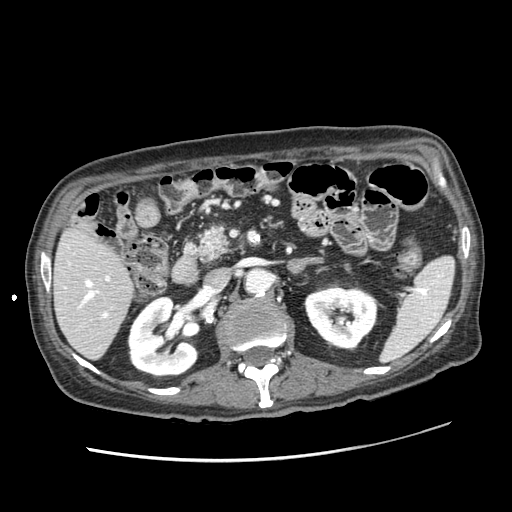

CT image; 512x512 px
Pancreas: x1=198 y1=226 x2=228 y2=263.